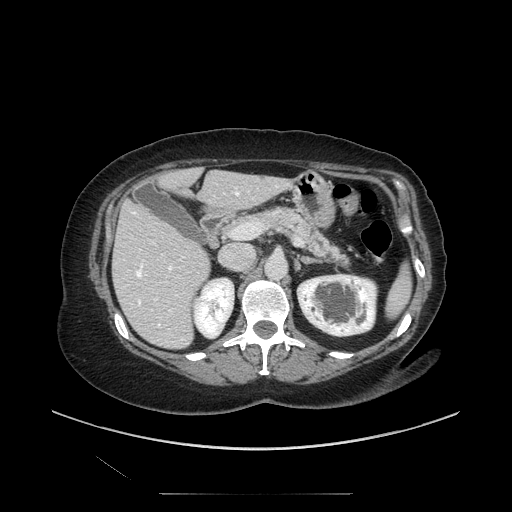
CT slice
The pancreas is bounded by x1=230 y1=207 x2=349 y2=267.